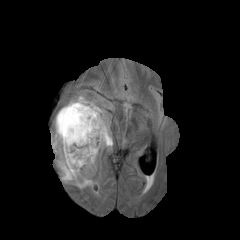
FLAIR MR image.
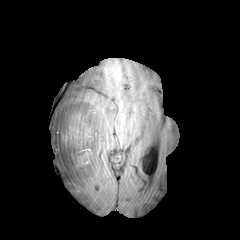
T1-weighted MRI.
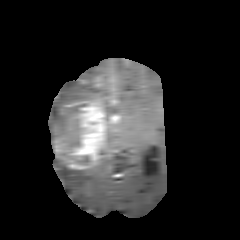
Post-contrast T1-weighted MR of the same slice.
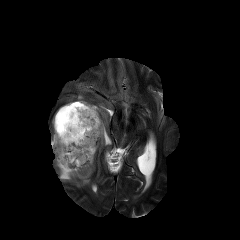
T2-weighted MR image.
Brain
Segmented structures:
• enhancing tumor: {"x1": 53, "y1": 101, "x2": 107, "y2": 168}
• non-enhancing tumor core: {"x1": 52, "y1": 104, "x2": 85, "y2": 139}, {"x1": 56, "y1": 158, "x2": 69, "y2": 168}
• edema: {"x1": 54, "y1": 158, "x2": 93, "y2": 188}, {"x1": 100, "y1": 108, "x2": 112, "y2": 148}, {"x1": 52, "y1": 95, "x2": 97, "y2": 127}